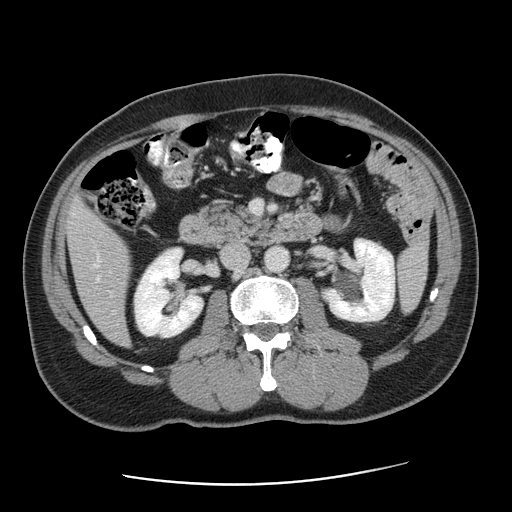 CT image | 512x512

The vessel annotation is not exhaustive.
2 hepatic vessel regions are bounded by 97 277 99 281, 95 254 100 266.